CT scan slice | Slice 180 of 245 | 512x512

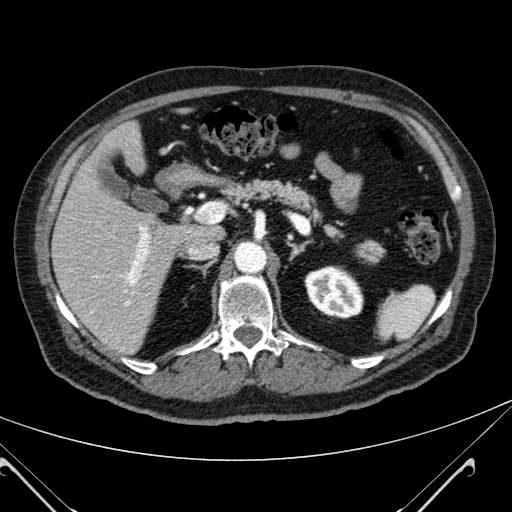 <segmentation>
  <kidney>left=306, top=267, right=361, bottom=316</kidney>
  <liver>left=50, top=121, right=219, bottom=353</liver>
</segmentation>